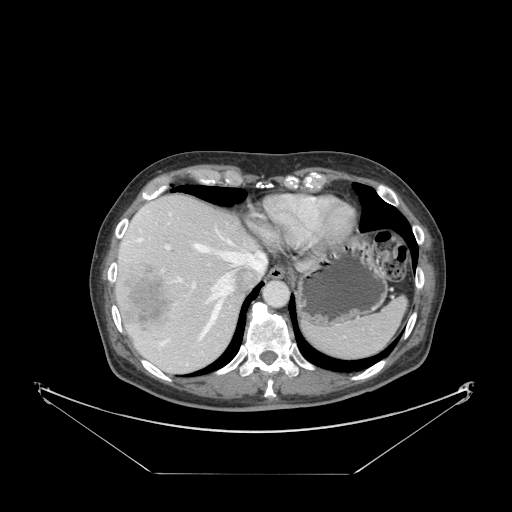

CT scan slice

<segmentation>
  <spleen><bbox>302, 298, 405, 359</bbox></spleen>
</segmentation>